Slice 91/155
FLAIR magnetic resonance.
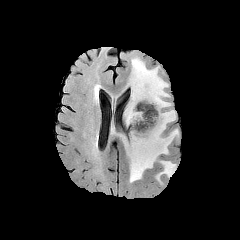
T1-weighted magnetic resonance.
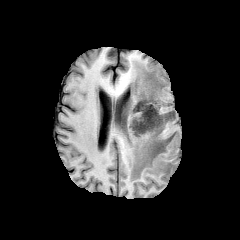
Post-contrast T1-weighted MRI.
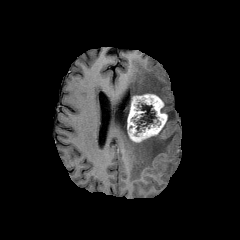
T2-weighted MRI.
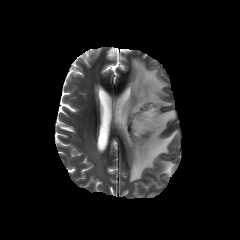
Segmented structures:
- enhancing tumor: [127, 94, 167, 141]
- edema: [126, 59, 179, 182]
- non-enhancing tumor core: [149, 143, 165, 157], [134, 102, 157, 132], [127, 123, 133, 135]